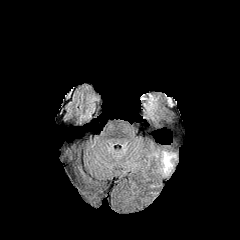
FLAIR MR image.
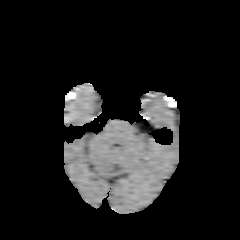
Same slice, T1-weighted MRI.
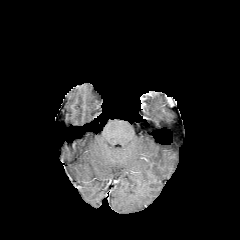
Same slice, post-contrast T1-weighted MR image.
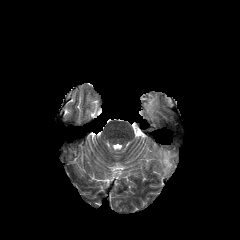
Same slice, T2-weighted MR.
Head
Edema — [151, 149, 178, 176], [144, 94, 158, 121].